Slice 15/168. CT slice. Liver. 512x512 px. 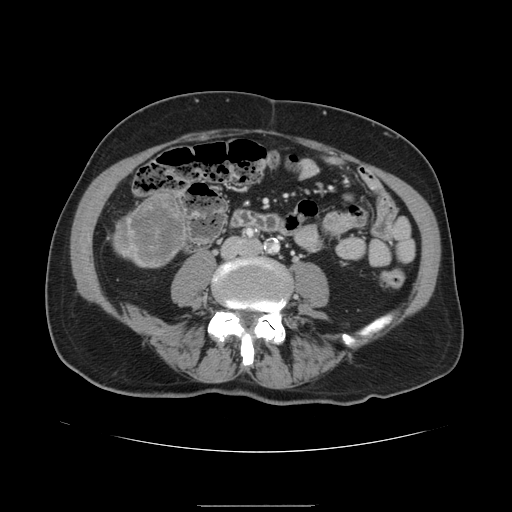

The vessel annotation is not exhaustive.
The liver tumor is located at left=119, top=194, right=185, bottom=264.